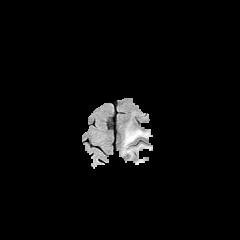
FLAIR MRI.
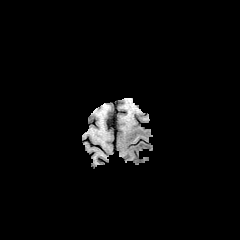
T1-weighted MR.
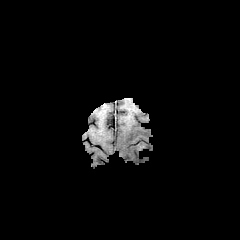
Post-contrast T1-weighted MR image.
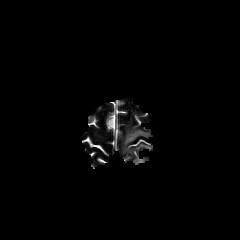
T2-weighted MR image of the same slice.
Brain
* edema: rect(124, 129, 147, 147)